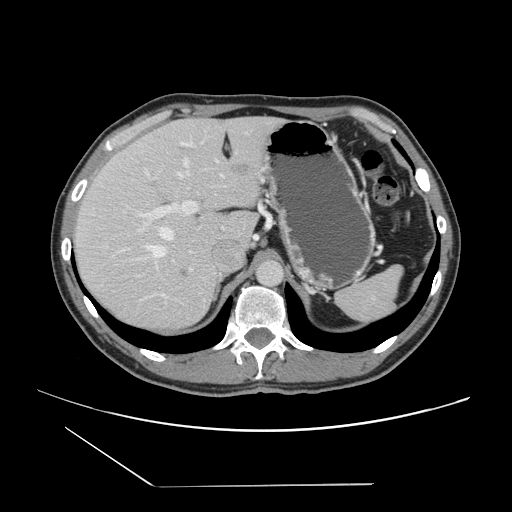 CT scan slice

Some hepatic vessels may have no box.
- hepatic vessel (top 15 of 23): [x1=162, y1=294, x2=167, y2=297], [x1=148, y1=175, x2=154, y2=179], [x1=141, y1=298, x2=144, y2=300], [x1=181, y1=212, x2=186, y2=214], [x1=187, y1=139, x2=191, y2=142], [x1=153, y1=292, x2=160, y2=295], [x1=196, y1=203, x2=198, y2=210], [x1=245, y1=132, x2=247, y2=133], [x1=184, y1=159, x2=188, y2=167], [x1=186, y1=201, x2=193, y2=201], [x1=146, y1=219, x2=151, y2=221], [x1=151, y1=253, x2=158, y2=264], [x1=178, y1=172, x2=182, y2=177], [x1=119, y1=250, x2=123, y2=251], [x1=186, y1=171, x2=189, y2=174]
- liver tumor: [x1=231, y1=162, x2=249, y2=175]